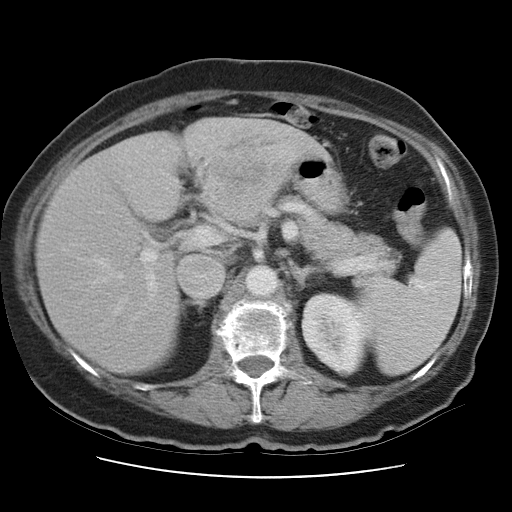

Liver; Computed tomography

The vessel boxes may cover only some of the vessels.
9 hepatic vessel regions are bounded by (left=187, top=227, right=219, bottom=246), (left=80, top=258, right=93, bottom=265), (left=146, top=267, right=156, bottom=296), (left=105, top=264, right=122, bottom=276), (left=141, top=249, right=156, bottom=262), (left=222, top=225, right=226, bottom=229), (left=128, top=291, right=130, bottom=293), (left=151, top=241, right=155, bottom=244), (left=93, top=243, right=94, bottom=244). The liver tumor is bounded by (left=209, top=132, right=278, bottom=191).